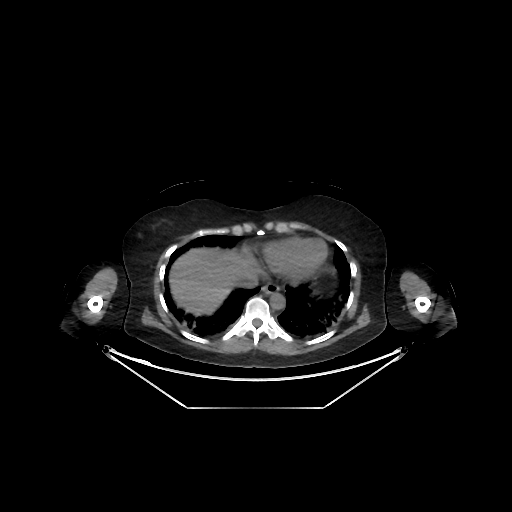

CT image; 512x512 px; Liver
The liver is bounded by box=[169, 247, 271, 315].